Slice 606 of 689; CT slice 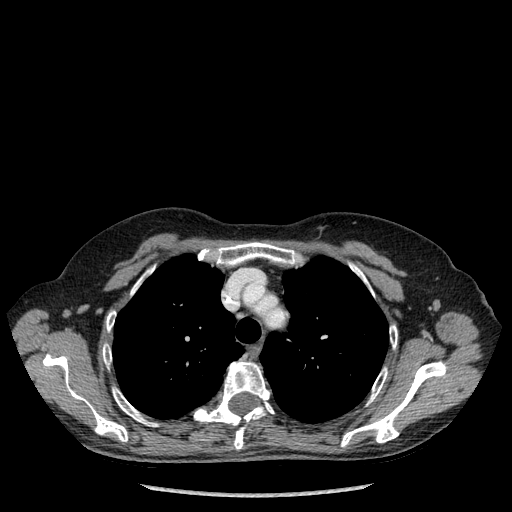
2 lung regions appear at box=[260, 256, 388, 423]; box=[113, 254, 260, 419]. 11 bone regions are located at box=[112, 387, 158, 426]; box=[341, 361, 447, 446]; box=[42, 354, 127, 441]; box=[102, 343, 111, 368]; box=[130, 270, 151, 295]; box=[193, 361, 274, 449]; box=[198, 242, 303, 265]; box=[349, 262, 374, 296]; box=[106, 311, 115, 331]; box=[367, 367, 387, 405]; box=[389, 325, 397, 348].